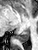
MRI slice
The posterior hippocampus is bounded by <bbox>15, 29, 29, 42</bbox>.